CT slice; 512x512; Slice 74 of 139 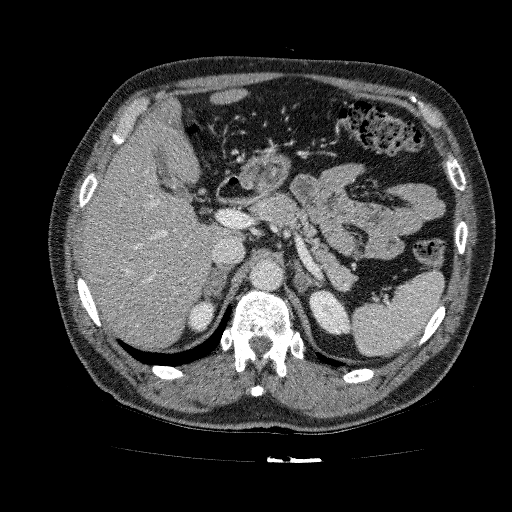

Segmented structures:
• liver: (82,97,243,349), (210,89,246,104)
• kidney: (188,302,213,330), (310,291,350,334)